Abdomen; Slice 21 of 151; CT image

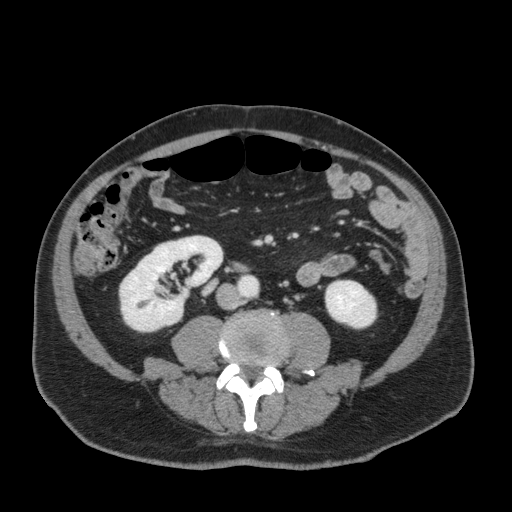

kidney:
  - (left=120, top=236, right=222, bottom=330)
  - (left=326, top=281, right=375, bottom=327)